512x512; CT image

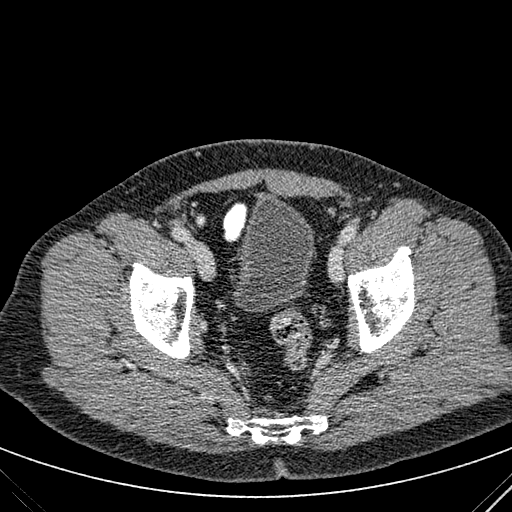 {
  "urinary_bladder": [
    "(227, 197, 316, 312)"
  ]
}